CT scan slice, Field of view 381x381 mm, Slice 84 of 424, Lower abdomen 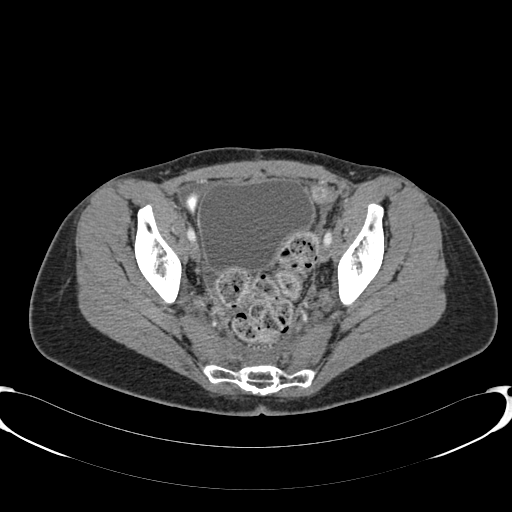

Urinary bladder: bounding box <box>200,181,312,270</box>.